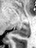 MRI slice

{"posterior_hippocampus": ["(left=14, top=24, right=29, bottom=36)"]}